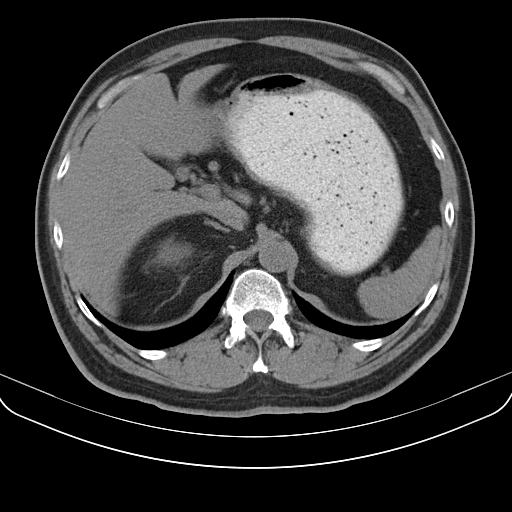 CT slice
Spleen at (left=360, top=232, right=439, bottom=317).